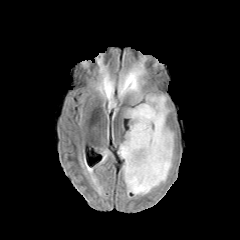
FLAIR MR image.
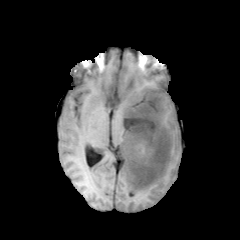
Same slice, T1-weighted MRI.
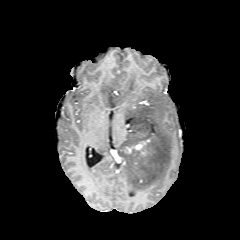
Post-contrast T1-weighted MR of the same slice.
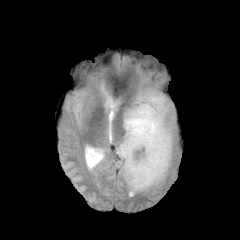
T2-weighted magnetic resonance of the same slice.
240x240.
The non-enhancing tumor core is located at (124, 96, 170, 193). 4 edema regions appear at (122, 64, 175, 195), (101, 83, 117, 105), (134, 148, 149, 163), (118, 133, 143, 197). The enhancing tumor lies within (126, 138, 151, 152).